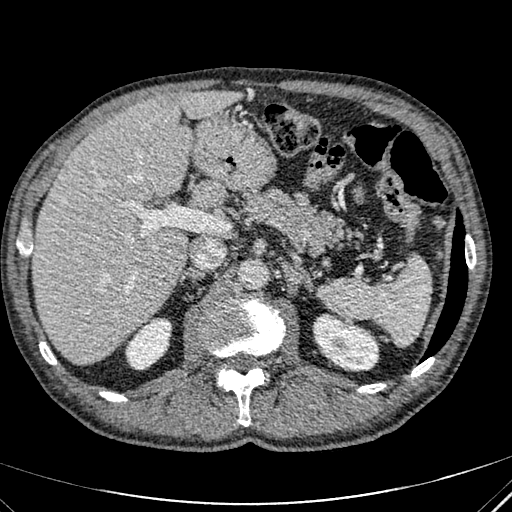 CT, Liver
2 kidney regions appear at {"x1": 127, "y1": 320, "x2": 170, "y2": 368}, {"x1": 314, "y1": 317, "x2": 377, "y2": 369}. 2 liver regions are bounded by {"x1": 33, "y1": 91, "x2": 243, "y2": 362}, {"x1": 193, "y1": 182, "x2": 223, "y2": 205}. The liver lesion is at {"x1": 157, "y1": 95, "x2": 180, "y2": 107}.